Image width 240 mm; Slice 98/155
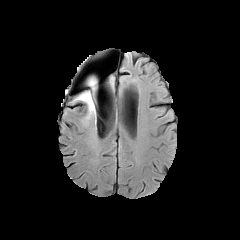
FLAIR magnetic resonance.
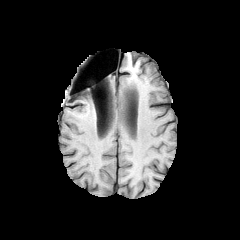
T1-weighted MR image of the same slice.
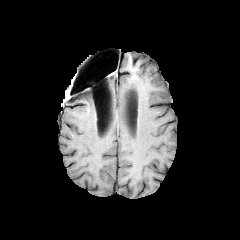
Post-contrast T1-weighted magnetic resonance.
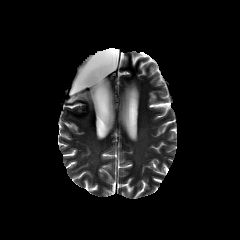
T2-weighted MR.
<segmentation>
  <non-enhancing_tumor_core>88:78:95:101</non-enhancing_tumor_core>
  <edema>71:90:96:121</edema>
</segmentation>